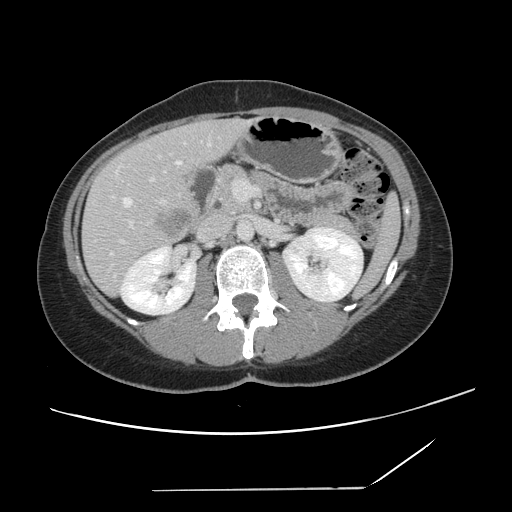
CT

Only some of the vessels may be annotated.
<segmentation>
  <hepatic_vessel>region(176, 161, 180, 164); region(110, 253, 112, 254); region(150, 178, 153, 180); region(113, 274, 115, 277); region(184, 142, 185, 143); region(123, 198, 131, 206); region(208, 138, 210, 145); region(116, 170, 117, 174); region(160, 201, 165, 203); region(129, 222, 132, 227); region(159, 156, 160, 157); region(120, 240, 123, 242)</hepatic_vessel>
  <liver_tumor>region(159, 210, 191, 234)</liver_tumor>
</segmentation>